Computed tomography. Field of view 440 mm wide, 1.25 mm slice spacing. Lung. 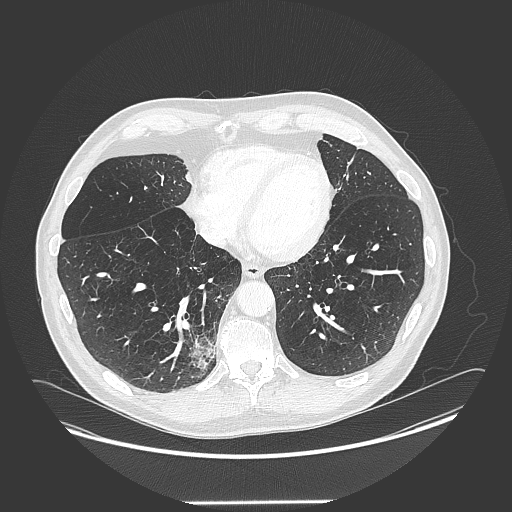 Lung tumor: bounding box 189:337:214:370.